Slice index 43, 512x512 px, CT scan slice, Liver

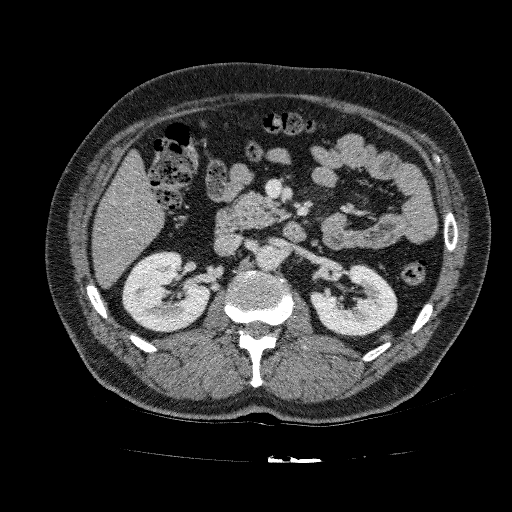
2 kidney regions are located at region(311, 266, 396, 334); region(123, 252, 209, 331). The liver appears at region(92, 150, 164, 287).